512x512. Computed tomography.
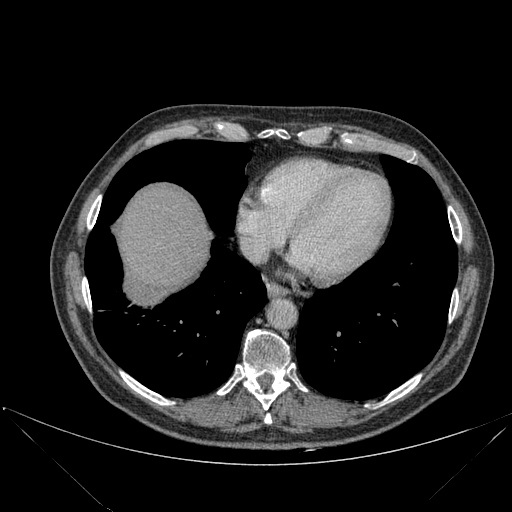
{"bone": ["(left=264, top=130, right=285, bottom=137)", "(left=82, top=278, right=91, bottom=308)", "(left=449, top=290, right=458, bottom=321)", "(left=87, top=195, right=101, bottom=228)", "(left=448, top=206, right=461, bottom=242)", "(left=264, top=414, right=271, bottom=424)", "(left=382, top=375, right=421, bottom=404)", "(left=120, top=372, right=169, bottom=404)", "(left=217, top=329, right=294, bottom=409)"], "lung": ["(left=84, top=140, right=266, bottom=397)", "(left=296, top=155, right=457, bottom=399)"], "liver": ["(left=114, top=189, right=212, bottom=306)"]}